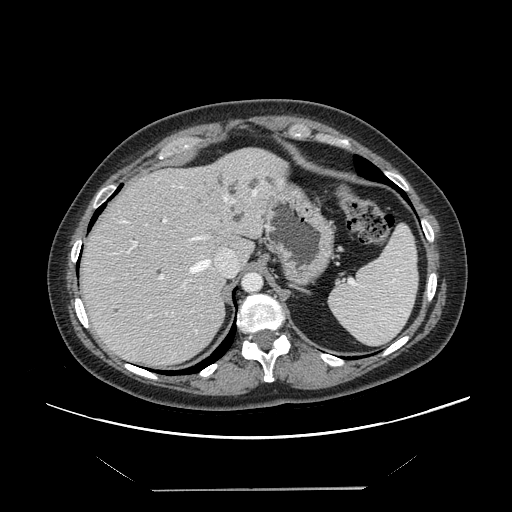
CT image.

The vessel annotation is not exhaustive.
hepatic_vessel:
  - <box>119,220,127,222</box>
  - <box>131,242,136,248</box>
  - <box>242,176,247,177</box>
  - <box>188,248,237,276</box>
  - <box>160,276,163,279</box>
  - <box>128,249,130,251</box>
  - <box>163,218,166,223</box>
  - <box>223,193,234,204</box>
  - <box>181,284,184,289</box>
  - <box>188,235,207,241</box>
  - <box>248,182,264,201</box>